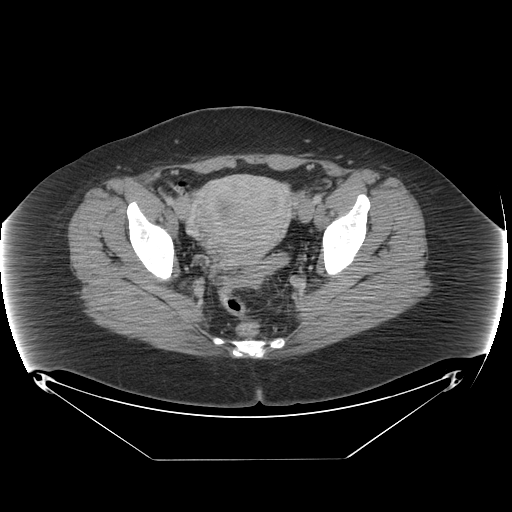 CT
colon tumor: [231, 252, 288, 288]